512x512 px. Abdomen. CT. Slice 564/685. 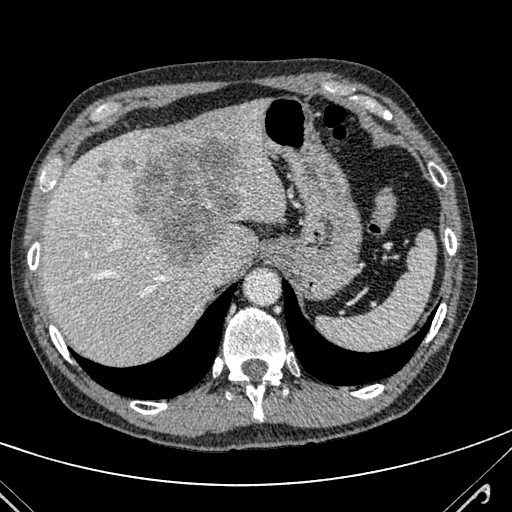 The liver is at [x1=43, y1=99, x2=286, y2=363]. 2 hepatic lesion regions are located at [x1=125, y1=159, x2=134, y2=170], [x1=134, y1=136, x2=242, y2=267].